Field of view 367x367 mm. Abdomen. Image size 512x512. Computed tomography.
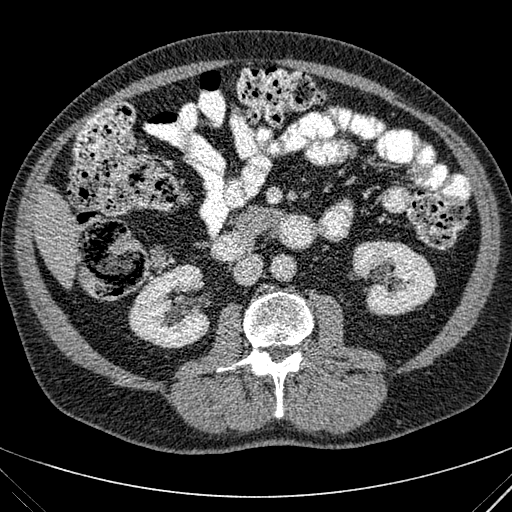

The liver lies within 35, 185, 77, 286. 2 kidney regions are located at 129, 264, 209, 347; 353, 241, 435, 314.